FLAIR magnetic resonance.
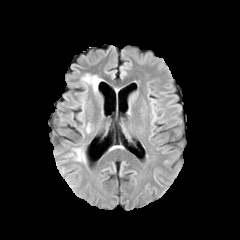
T1-weighted MR.
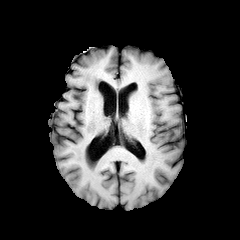
Post-contrast T1-weighted MR.
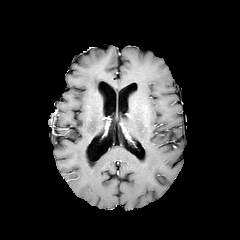
T2-weighted MRI.
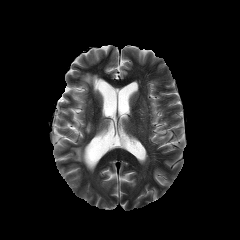
240x240 px. Head.
Edema: bounding box <box>82,73,102,93</box>, <box>80,95,86,113</box>, <box>71,147,86,162</box>, <box>85,123,91,133</box>.